Field of view 240x240 mm; Slice 114 of 155; Image size 240x240; Head
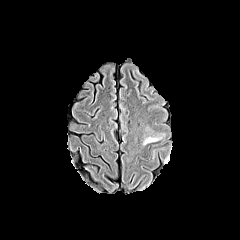
FLAIR MRI.
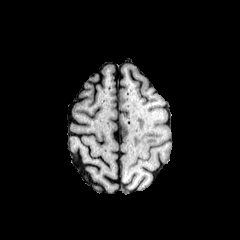
Same slice, T1-weighted MR.
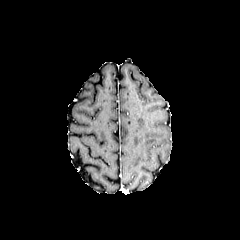
Same slice, post-contrast T1-weighted MR image.
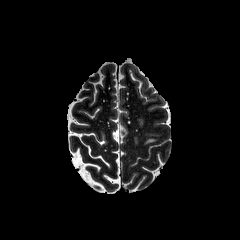
T2-weighted MR.
The edema appears at 144, 138, 158, 144.